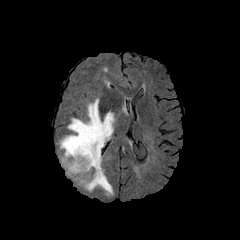
FLAIR MR image.
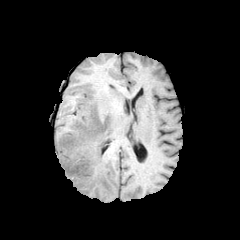
Same slice, T1-weighted magnetic resonance.
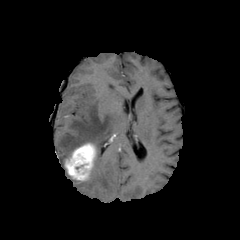
Same slice, post-contrast T1-weighted MR image.
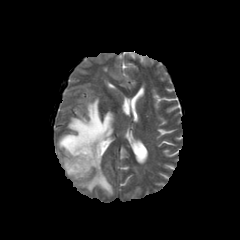
T2-weighted MRI.
Brain
Edema at x1=57 y1=98 x2=114 y2=195.
Enhancing tumor at x1=64 y1=143 x2=98 y2=182.